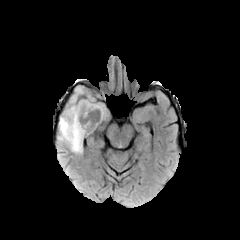
FLAIR MRI.
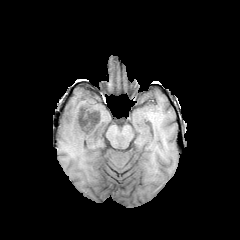
T1-weighted MR image.
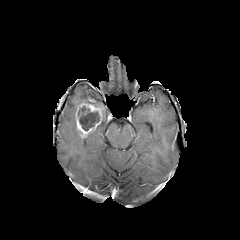
Post-contrast T1-weighted magnetic resonance.
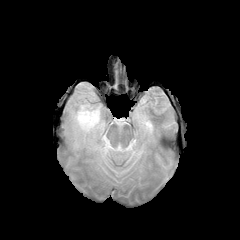
Same slice, T2-weighted MR image.
Head
Non-enhancing tumor core — box(78, 104, 102, 134); box(86, 99, 101, 106).
Edema — box(60, 90, 95, 153).
Enhancing tumor — box(86, 104, 103, 113); box(75, 107, 91, 136).